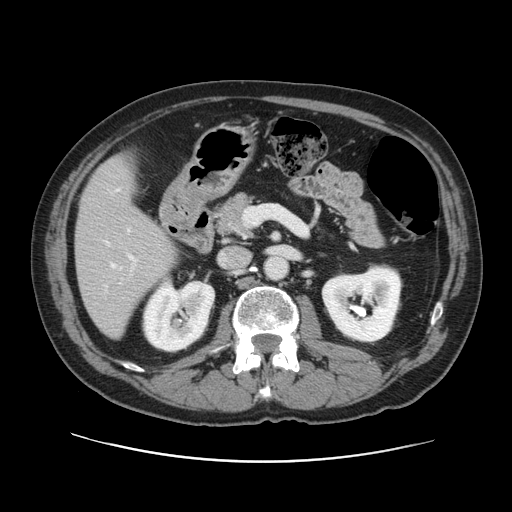

CT image.
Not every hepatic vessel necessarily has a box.
Annotated regions:
- hepatic vessel: rect(111, 264, 114, 267); rect(128, 254, 135, 261); rect(119, 267, 121, 268); rect(105, 241, 108, 244); rect(128, 229, 129, 231); rect(116, 189, 118, 191)